FLAIR MR.
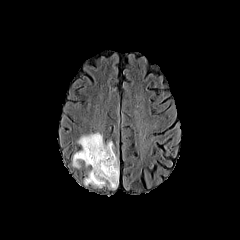
T1-weighted MR.
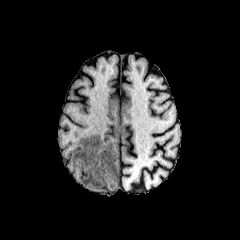
Post-contrast T1-weighted magnetic resonance.
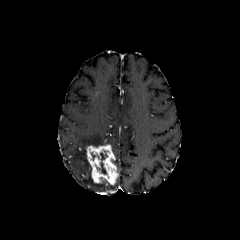
T2-weighted MRI.
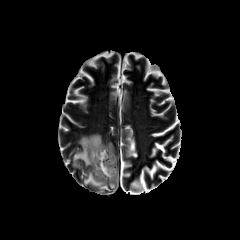
Head; 240x240
Findings:
* enhancing tumor: box(85, 144, 118, 184)
* edema: box(72, 133, 104, 168); box(85, 173, 105, 187); box(107, 177, 119, 189)